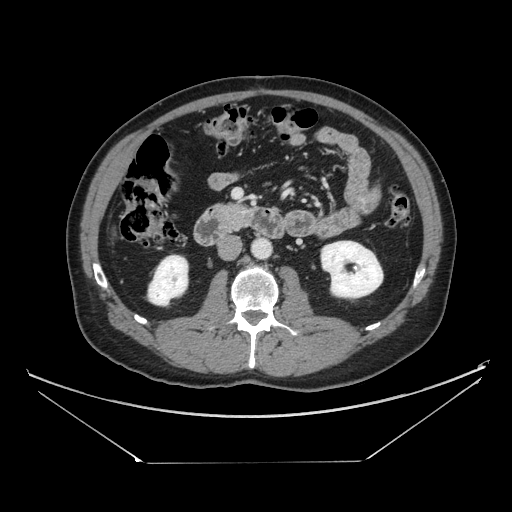

CT scan slice, Image size 512x512
Pancreas: {"x1": 226, "y1": 204, "x2": 251, "y2": 229}.
Pancreatic tumor: {"x1": 239, "y1": 209, "x2": 248, "y2": 215}.